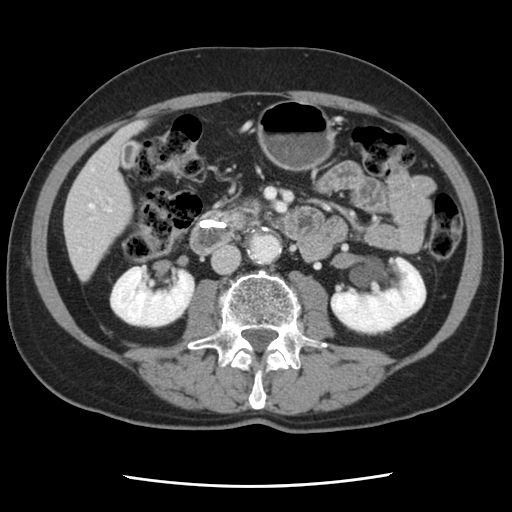

CT slice | Abdomen
Pancreas: 238,208,249,224.
Pancreatic tumor: 229,211,242,228.